Slice 191/299; CT scan slice

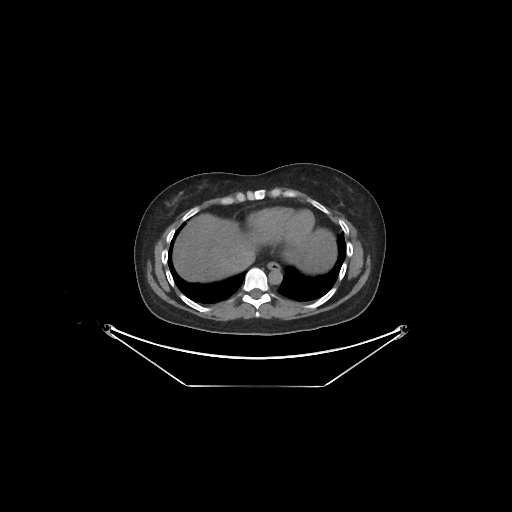

Liver — left=173, top=215, right=265, bottom=281; left=269, top=229, right=336, bottom=278.